Computed tomography

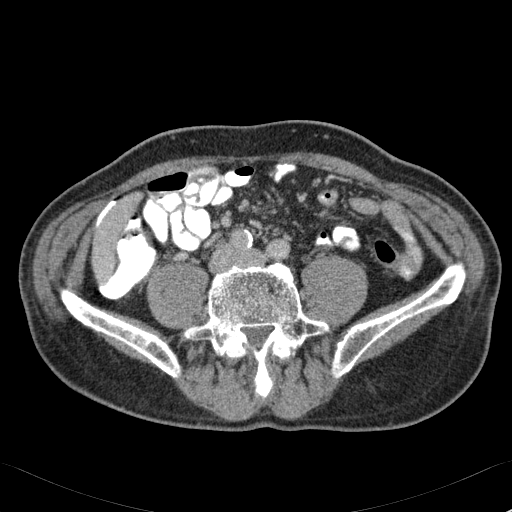 Liver: bounding box region(107, 205, 130, 231); region(93, 227, 118, 278); region(130, 193, 140, 202).